Slice index 263, Computed tomography 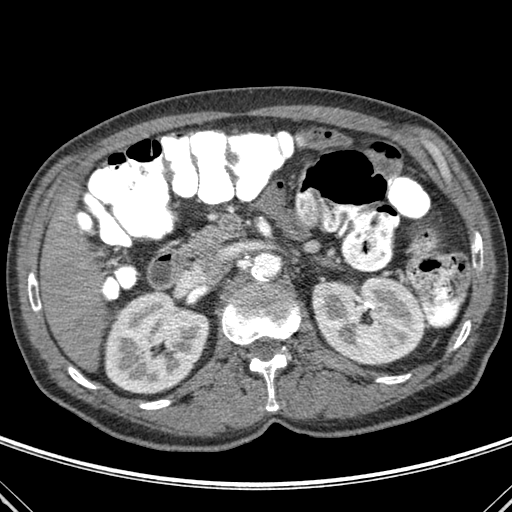
<segmentation>
  <bone>l=28, t=272, r=40, b=311; l=453, t=320, r=470, b=348; l=139, t=400, r=170, b=409; l=376, t=374, r=410, b=384; l=249, t=347, r=290, b=411; l=68, t=367, r=95, b=388; l=222, t=270, r=300, b=345; l=258, t=217, r=268, b=233; l=472, t=233, r=482, b=264</bone>
  <liver>l=39, t=189, r=106, b=368</liver>
  <kidney>l=313, t=278, r=423, b=363; l=106, t=293, r=207, b=392</kidney>
</segmentation>